Liver | CT 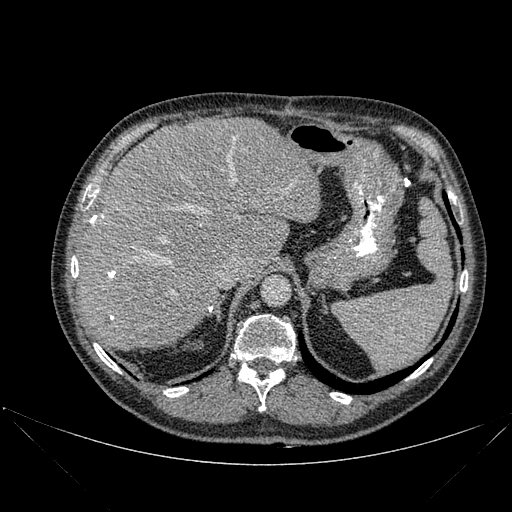

* bone: 409, 358, 432, 378; 94, 343, 120, 372; 460, 272, 467, 291; 83, 184, 98, 206; 164, 387, 188, 397; 71, 256, 78, 277; 330, 392, 351, 403; 231, 315, 295, 410
* liver: 77, 117, 320, 350
* lung: 443, 310, 457, 339; 443, 192, 460, 239; 299, 333, 439, 393